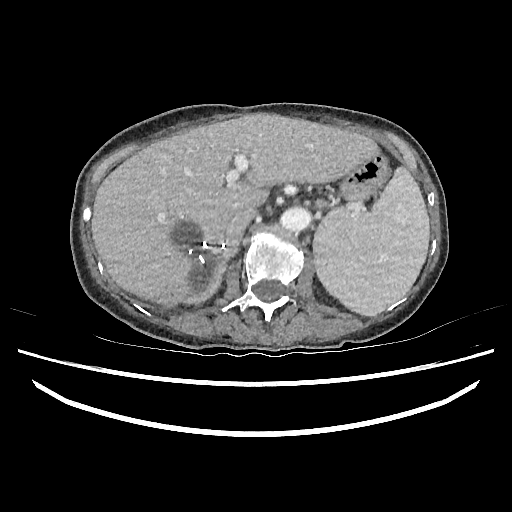
CT image, Abdomen

Annotated regions:
- liver: box(92, 114, 376, 304)
- liver lesion: box(173, 224, 217, 296)